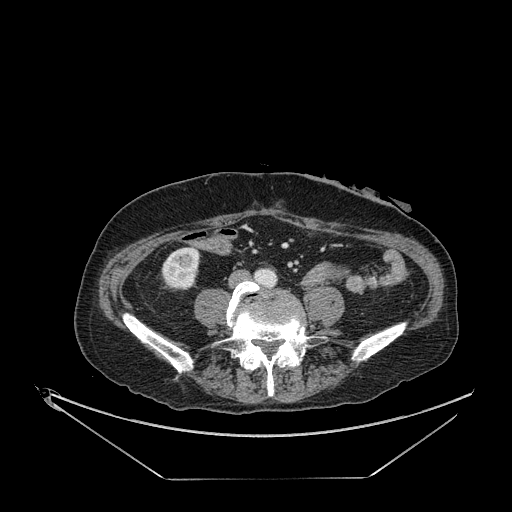

CT scan slice; 512x512 px
Kidney: [162, 248, 198, 288].